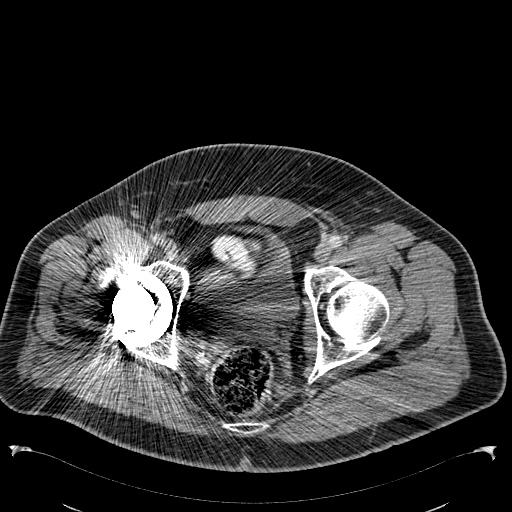
CT, Image size 512x512
urinary bladder: x1=198, y1=221, x2=301, y2=327